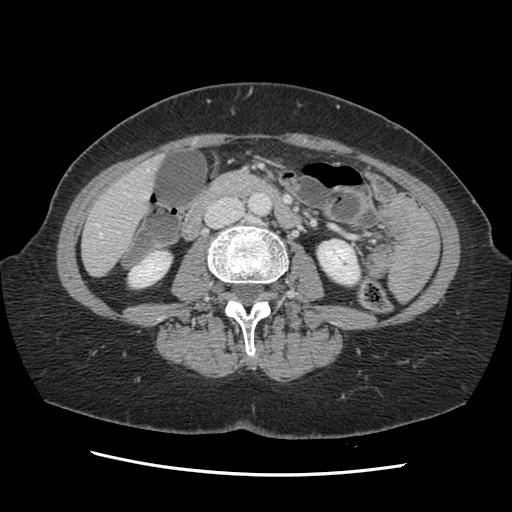
512x512. CT image. Liver.
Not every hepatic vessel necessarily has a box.
3 hepatic vessel regions are bounded by 147 167 148 170, 99 234 101 237, 97 224 99 226.